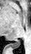
MR.
<segmentation>
  <posterior_hippocampus>(x1=8, y1=41, x2=20, y2=48)</posterior_hippocampus>
</segmentation>